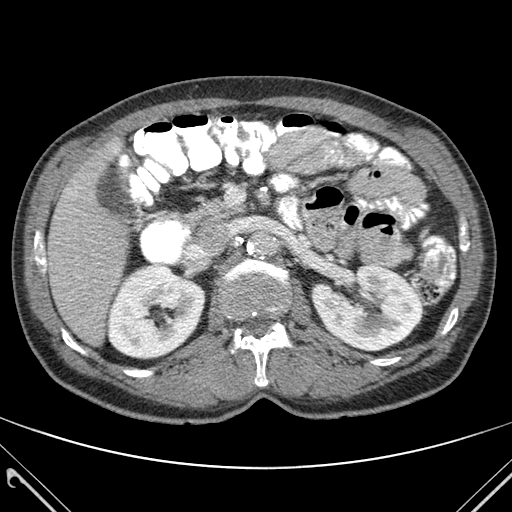 CT slice. Abdomen. Image size 512x512.
{"bone": ["bbox(224, 260, 286, 316)", "bbox(124, 370, 151, 376)", "bbox(34, 231, 45, 268)", "bbox(443, 309, 457, 333)", "bbox(234, 323, 290, 385)", "bbox(62, 329, 84, 353)", "bbox(371, 357, 399, 365)"], "liver": ["bbox(48, 143, 128, 345)"], "kidney": ["bbox(313, 265, 421, 349)", "bbox(109, 264, 203, 357)"]}